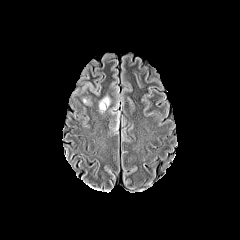
FLAIR MR image.
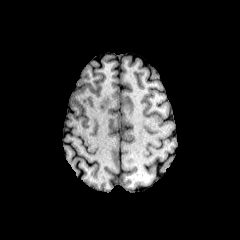
T1-weighted MR.
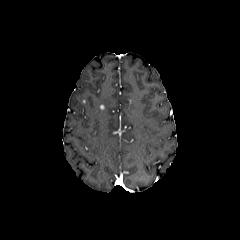
Post-contrast T1-weighted magnetic resonance.
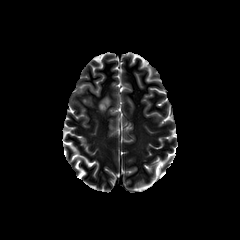
T2-weighted magnetic resonance.
{"edema": ["99, 96, 110, 112"]}